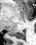

MR image. Medial temporal lobe.

The posterior hippocampus lies within region(9, 31, 24, 38).